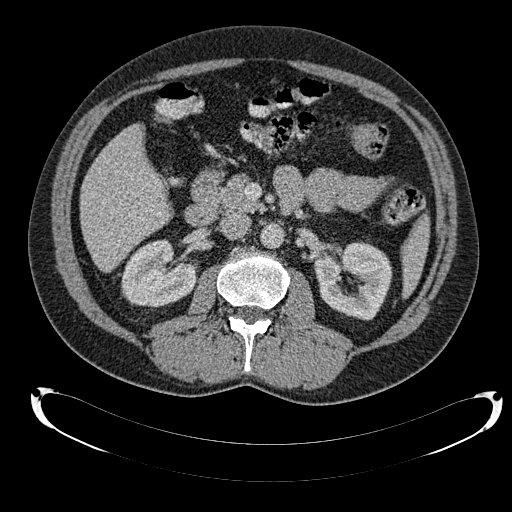

512x512 | CT
Liver at (x1=79, y1=124, x2=169, y2=271).
Kidney at (x1=122, y1=240, x2=195, y2=306), (x1=315, y1=243, x2=391, y2=319).